240x240. Field of view 240 mm wide, 1.00 mm slice spacing.
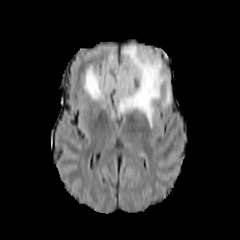
FLAIR MR image.
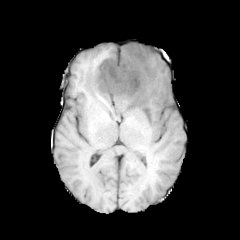
Same slice, T1-weighted MR.
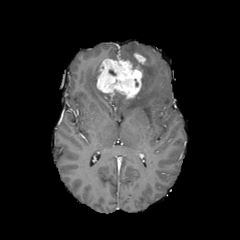
Post-contrast T1-weighted magnetic resonance of the same slice.
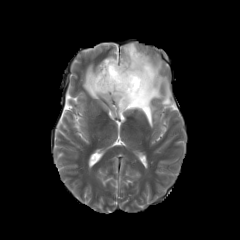
T2-weighted MR image.
enhancing tumor: (133, 53, 145, 65), (97, 58, 142, 99) | non-enhancing tumor core: (113, 91, 132, 106) | edema: (82, 43, 171, 127)